Abdomen | Image width 500 mm | Computed tomography

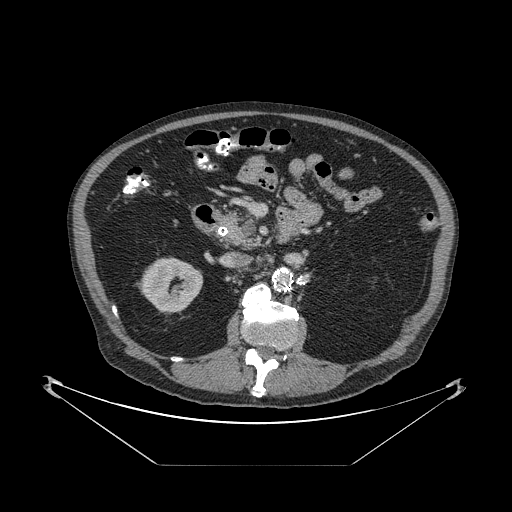

Annotated regions:
• pancreas: <bbox>218, 211, 259, 248</bbox>